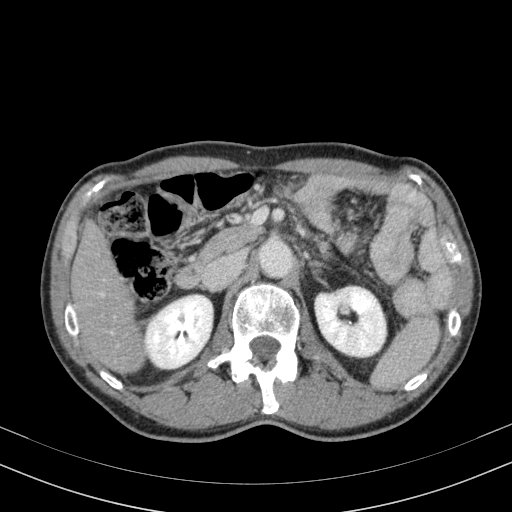 Abdomen | CT

kidney:
  - rect(146, 295, 212, 367)
  - rect(315, 287, 385, 356)
liver:
  - rect(71, 219, 144, 373)